Slice 85/155; Brain; Field of view 240x240 mm; 240x240
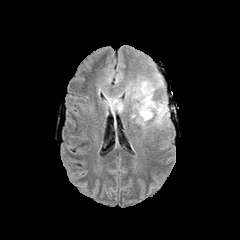
FLAIR MRI.
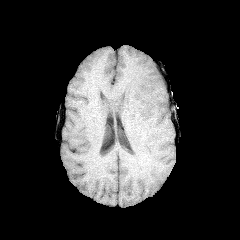
T1-weighted MR image.
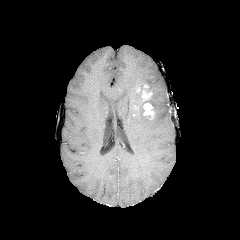
Same slice, post-contrast T1-weighted magnetic resonance.
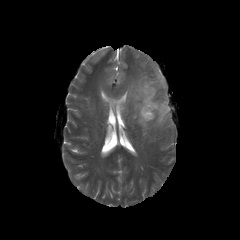
T2-weighted MRI.
Segmented structures:
• enhancing tumor: x1=143 y1=102 x2=153 y2=117, x1=141 y1=84 x2=151 y2=97
• edema: x1=103 y1=71 x2=169 y2=128
• non-enhancing tumor core: x1=136 y1=82 x2=156 y2=119